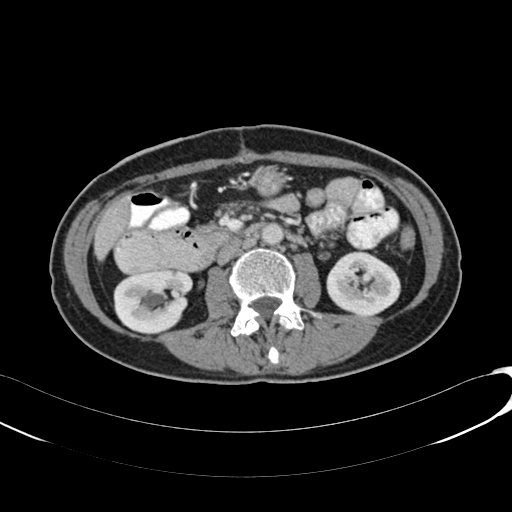 512x512; CT scan slice
<segmentation>
  <kidney>[115, 270, 184, 332], [327, 253, 399, 315]</kidney>
  <liver>[95, 197, 130, 258]</liver>
</segmentation>